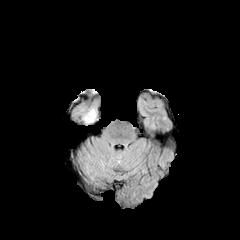
FLAIR MR image.
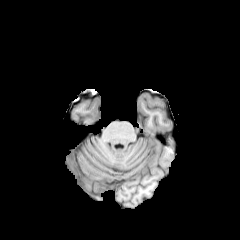
Same slice, T1-weighted MRI.
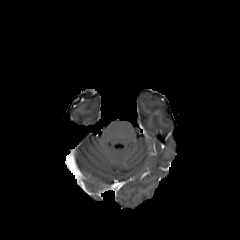
Post-contrast T1-weighted MR image.
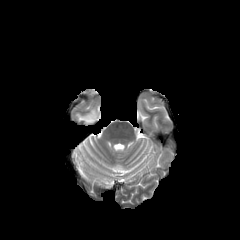
T2-weighted MR of the same slice.
Brain.
The edema lies within l=82, t=107, r=96, b=123.